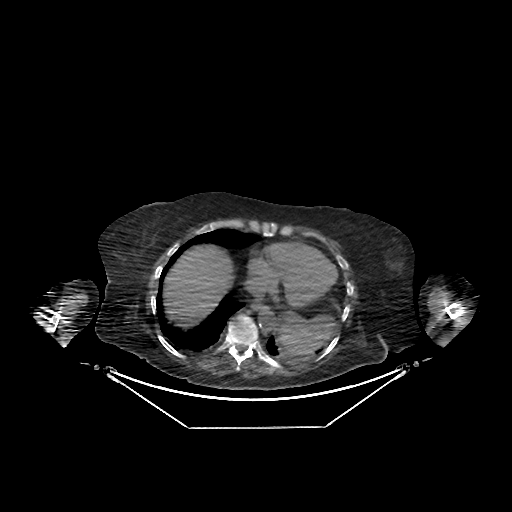 CT.

The liver lies within 163, 244, 235, 328.